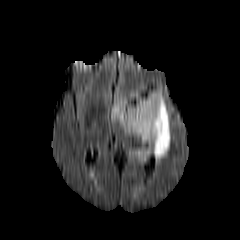
FLAIR MR image.
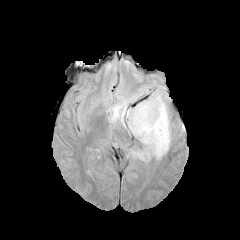
T1-weighted MR image.
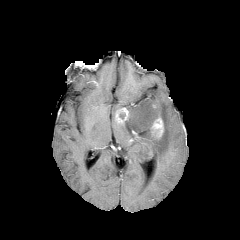
Post-contrast T1-weighted MR image of the same slice.
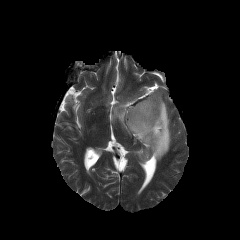
T2-weighted MR image.
• enhancing tumor: left=115, top=108, right=128, bottom=122; left=152, top=118, right=163, bottom=136
• edema: left=110, top=90, right=170, bottom=162